Field of view 240 mm wide, 1.00 mm slice spacing; Brain
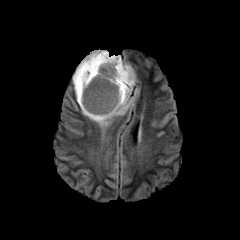
FLAIR MR.
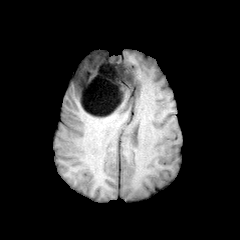
Same slice, T1-weighted magnetic resonance.
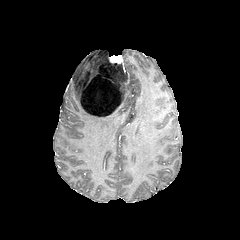
Same slice, post-contrast T1-weighted MRI.
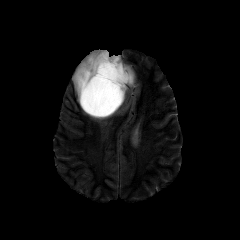
T2-weighted MRI.
The edema is located at rect(72, 50, 136, 125). The non-enhancing tumor core lies within rect(80, 52, 132, 116). The enhancing tumor is bounded by rect(108, 56, 125, 71).